FLAIR MR.
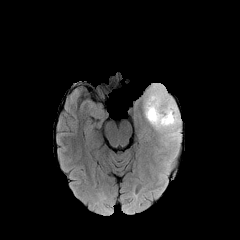
T1-weighted MRI.
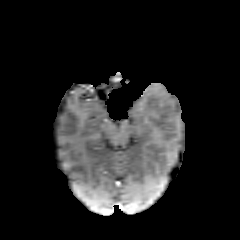
Post-contrast T1-weighted MRI.
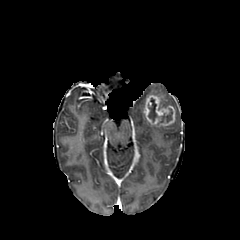
T2-weighted MRI.
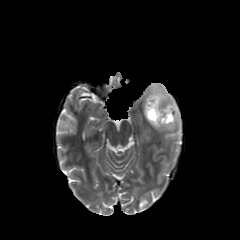
Brain; Image size 240x240
Enhancing tumor — [143, 95, 175, 126].
Non-enhancing tumor core — [161, 112, 172, 121], [159, 98, 168, 108], [149, 99, 157, 120].
Edema — [143, 83, 181, 156], [161, 159, 172, 168].